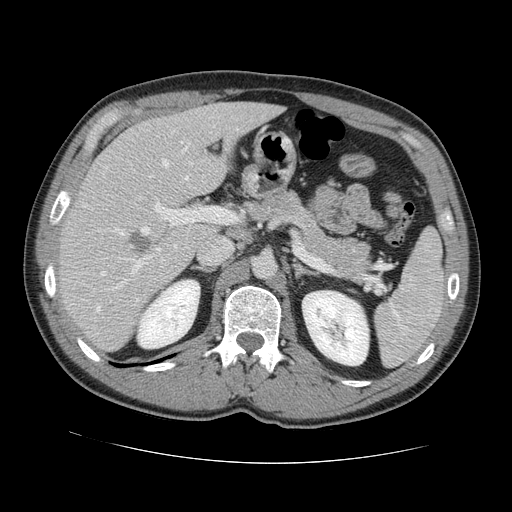 Computed tomography | Abdomen

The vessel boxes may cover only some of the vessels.
Top 15 of 26 hepatic vessel regions: (left=181, top=176, right=186, bottom=182), (left=125, top=255, right=150, bottom=274), (left=96, top=229, right=101, bottom=231), (left=180, top=141, right=189, bottom=151), (left=134, top=298, right=139, bottom=305), (left=155, top=247, right=160, bottom=251), (left=141, top=227, right=148, bottom=234), (left=127, top=160, right=131, bottom=167), (left=113, top=229, right=126, bottom=235), (left=82, top=203, right=89, bottom=207), (left=103, top=278, right=127, bottom=290), (left=154, top=197, right=159, bottom=210), (left=103, top=166, right=107, bottom=176), (left=96, top=305, right=99, bottom=311), (left=162, top=160, right=167, bottom=166).
Liver tumor: (left=130, top=231, right=155, bottom=255).